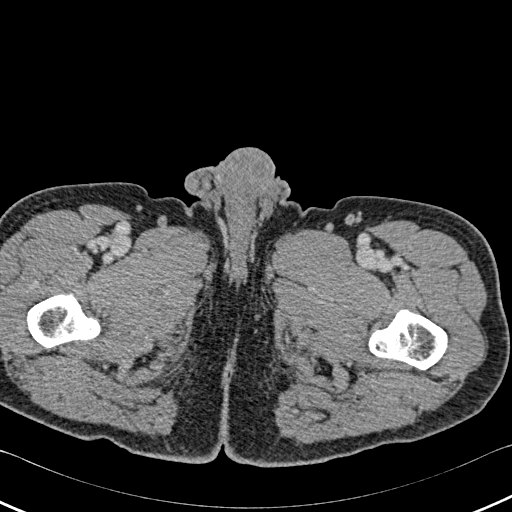 CT slice. bone: 369,310,446,369; 27,294,99,347